Field of view 429 mm wide, 0.70 mm slice spacing; CT slice 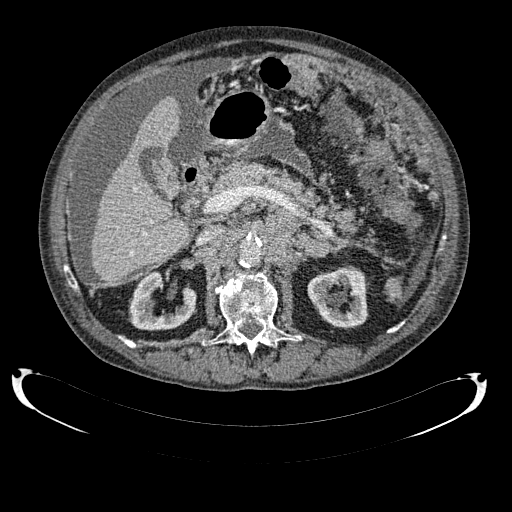 kidney: <bbox>308, 268, 367, 327</bbox>, <bbox>130, 272, 195, 329</bbox> | liver: <bbox>91, 96, 189, 283</bbox>